Slice 368 of 816; CT slice; Abdomen 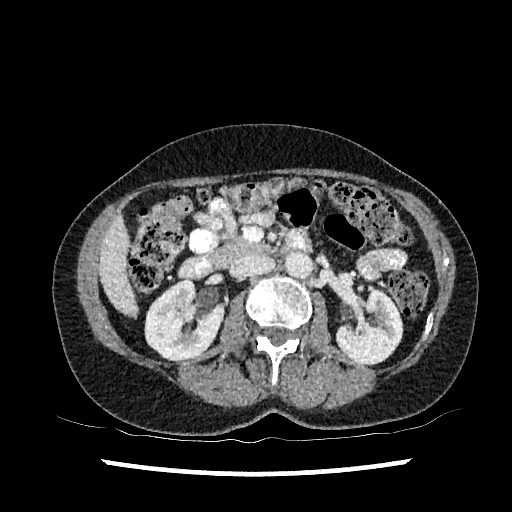
Liver = (x1=99, y1=217, x2=136, y2=315).
Kidney = (x1=337, y1=291, x2=402, y2=363), (x1=145, y1=280, x2=223, y2=359).